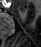

Image size 41x47 | MR image

Anterior hippocampus at 18:6:25:12.